Slice 54 of 343; CT scan slice
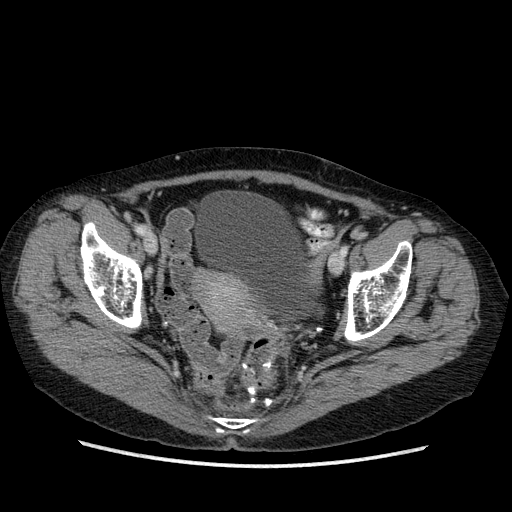

Urinary bladder = left=192, top=190, right=319, bottom=311.